FLAIR MRI.
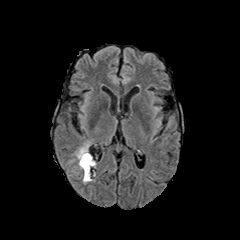
T1-weighted MRI.
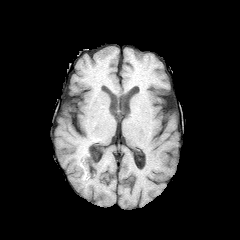
Post-contrast T1-weighted MR image.
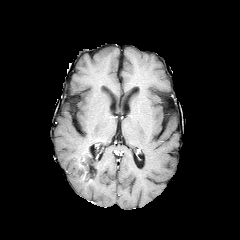
T2-weighted MR.
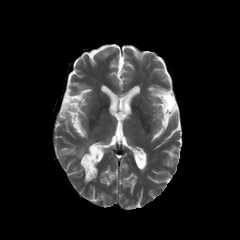
Head
The non-enhancing tumor core is at l=80, t=150, r=94, b=175. The edema is bounded by l=74, t=142, r=96, b=182.